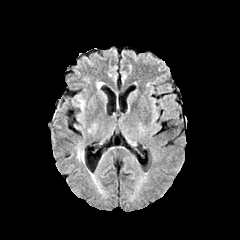
FLAIR MR image.
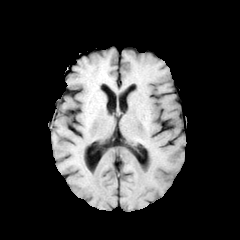
T1-weighted MR of the same slice.
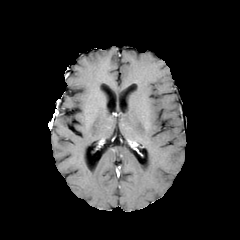
Same slice, post-contrast T1-weighted MRI.
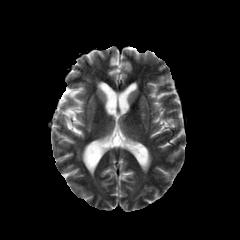
Same slice, T2-weighted magnetic resonance.
Head, Image size 240x240
The edema lies within (72,95,85,127).